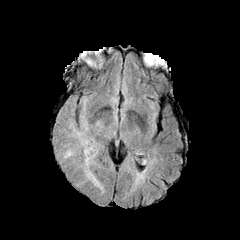
FLAIR MRI.
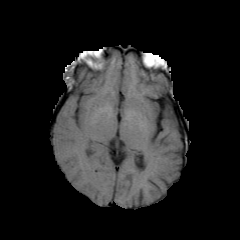
Same slice, T1-weighted MR.
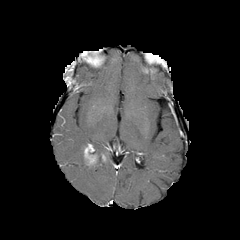
Same slice, post-contrast T1-weighted magnetic resonance.
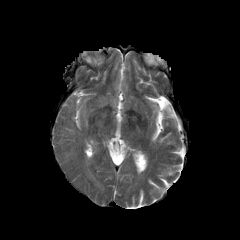
T2-weighted magnetic resonance of the same slice.
Head.
2 edema regions appear at [74,133,103,190], [82,121,89,132]. 2 enhancing tumor regions appear at [89,157,95,164], [85,145,94,156].